Field of view 240x240 mm, Image size 240x240, Head, Slice 71 of 155
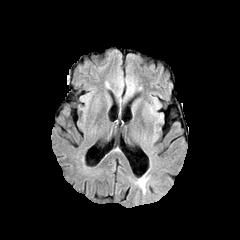
FLAIR magnetic resonance.
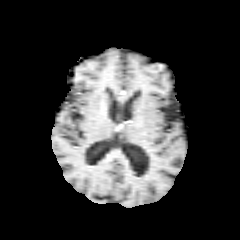
T1-weighted MR of the same slice.
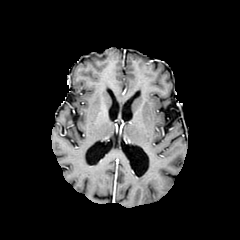
Same slice, post-contrast T1-weighted MR image.
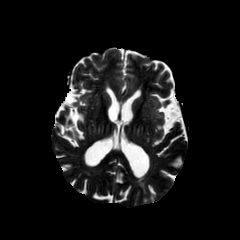
Same slice, T2-weighted magnetic resonance.
Edema: bounding box [x1=136, y1=173, x2=148, y2=194].